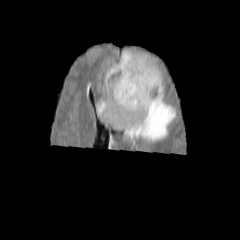
FLAIR MRI.
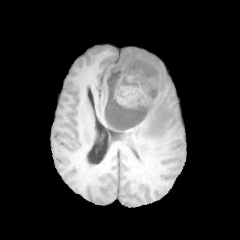
T1-weighted MR image.
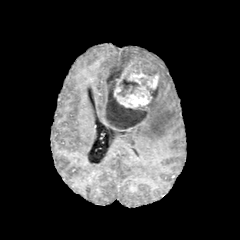
Post-contrast T1-weighted MRI.
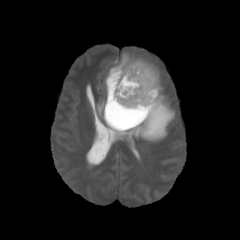
T2-weighted magnetic resonance.
Image size 240x240
<segmentation>
  <non-enhancing_tumor_core>[117, 75, 140, 97], [104, 56, 160, 128]</non-enhancing_tumor_core>
  <edema>[99, 82, 176, 145], [122, 50, 159, 73]</edema>
  <enhancing_tumor>[114, 63, 158, 107]</enhancing_tumor>
</segmentation>